Computed tomography | 512x512 | Abdomen
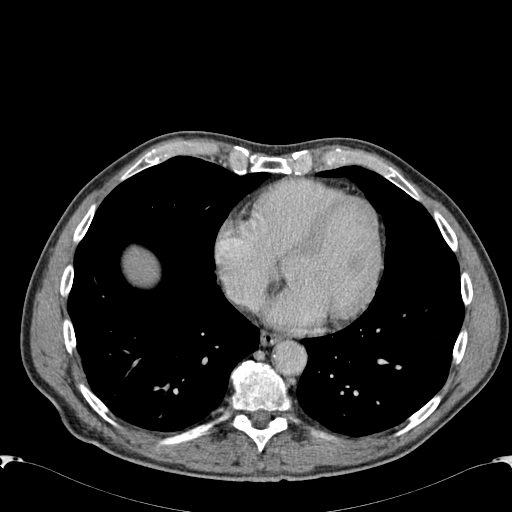 The liver is located at box=[124, 248, 158, 284].